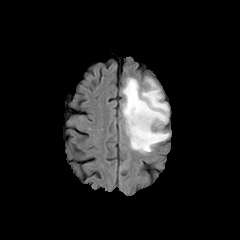
FLAIR magnetic resonance.
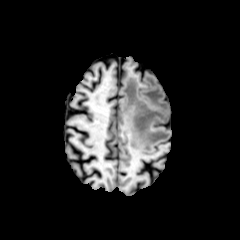
T1-weighted magnetic resonance.
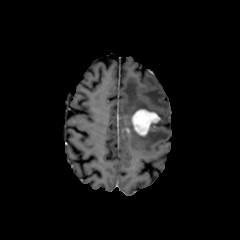
Post-contrast T1-weighted MRI of the same slice.
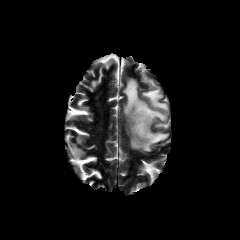
T2-weighted MRI of the same slice.
240x240 px. Brain.
The enhancing tumor is bounded by x1=131 y1=109 x2=160 y2=136. The edema is bounded by x1=122 y1=77 x2=169 y2=153.